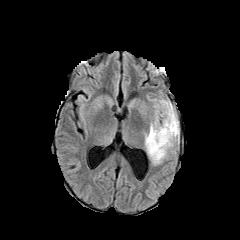
FLAIR magnetic resonance.
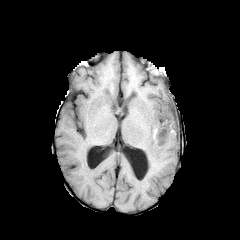
T1-weighted MR.
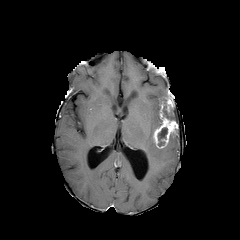
Post-contrast T1-weighted MR image of the same slice.
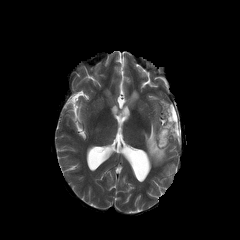
T2-weighted MRI of the same slice.
240x240 px; Head
2 enhancing tumor regions appear at (164, 99, 173, 115), (153, 115, 177, 143). 2 non-enhancing tumor core regions are located at (160, 108, 177, 123), (154, 127, 167, 147). The edema is at (144, 97, 179, 165).